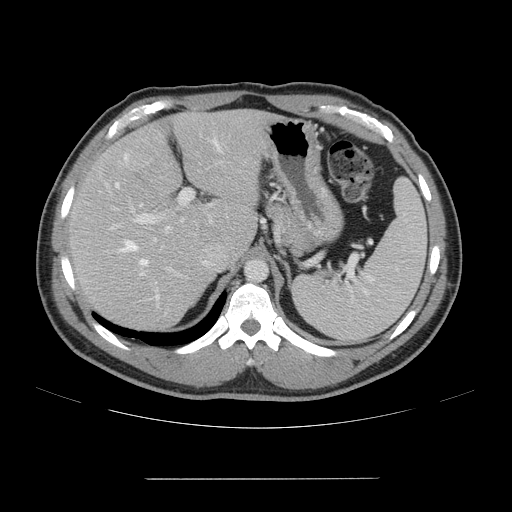 Abdomen | CT scan slice | 512x512

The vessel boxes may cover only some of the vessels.
Top 15 of 17 hepatic vessel regions — <bbox>105, 183, 107, 186</bbox>, <bbox>131, 207, 133, 211</bbox>, <bbox>210, 138, 220, 151</bbox>, <bbox>157, 303, 158, 307</bbox>, <bbox>141, 273, 145, 275</bbox>, <bbox>119, 241, 136, 251</bbox>, <bbox>137, 213, 159, 223</bbox>, <bbox>124, 154, 127, 160</bbox>, <bbox>110, 225, 115, 229</bbox>, <bbox>154, 292, 158, 300</bbox>, <bbox>140, 259, 147, 265</bbox>, <bbox>209, 217, 211, 221</bbox>, <bbox>179, 189, 192, 203</bbox>, <bbox>116, 183, 118, 186</bbox>, <bbox>167, 268, 170, 271</bbox>.